Slice 490 of 654; CT slice

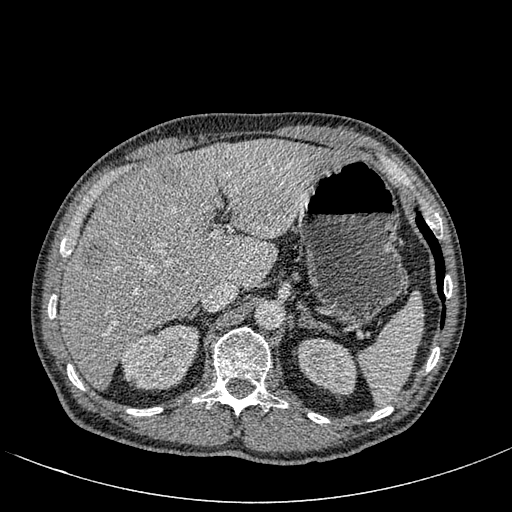 4 liver lesion regions are located at l=223, t=237, r=232, b=246; l=155, t=161, r=179, b=183; l=83, t=239, r=107, b=268; l=213, t=144, r=228, b=159. 2 kidney regions appear at l=119, t=325, r=198, b=389; l=298, t=338, r=355, b=393. The liver is bounded by l=60, t=139, r=353, b=389.